FLAIR MRI.
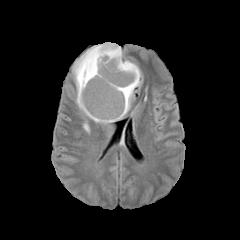
T1-weighted MR image.
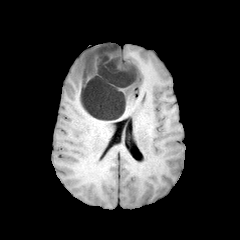
Post-contrast T1-weighted MR.
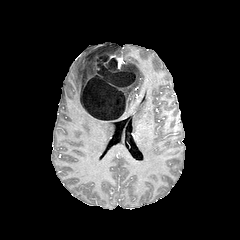
T2-weighted MR image.
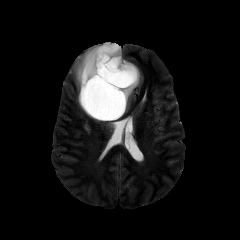
Head.
non-enhancing_tumor_core:
  - 80,44,137,120
enhancing_tumor:
  - 110,55,124,68
edema:
  - 124,60,142,113
  - 72,46,115,125